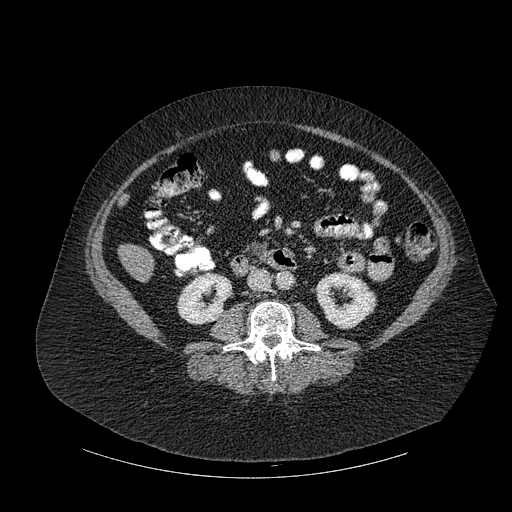 CT scan slice
<segmentation>
  <liver>box=[118, 244, 154, 282]</liver>
  <bone>box=[223, 302, 320, 380]</bone>
  <kidney>box=[317, 273, 374, 327]; box=[178, 273, 231, 323]</kidney>
</segmentation>